FLAIR MR image.
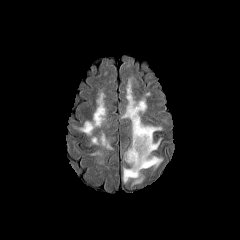
T1-weighted MR image.
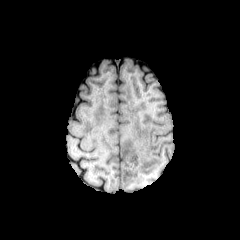
Post-contrast T1-weighted magnetic resonance.
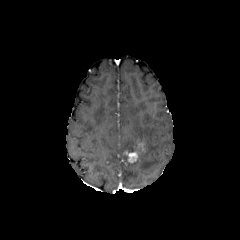
T2-weighted magnetic resonance.
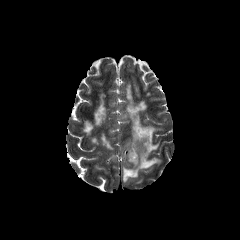
Brain
3 edema regions are bounded by x1=79 y1=94 x2=105 y2=134, x1=101 y1=134 x2=112 y2=150, x1=122 y1=79 x2=162 y2=183. The enhancing tumor appears at x1=122 y1=139 x2=147 y2=163.